Abdomen | 512x512 px | Field of view 330x330 mm | CT slice

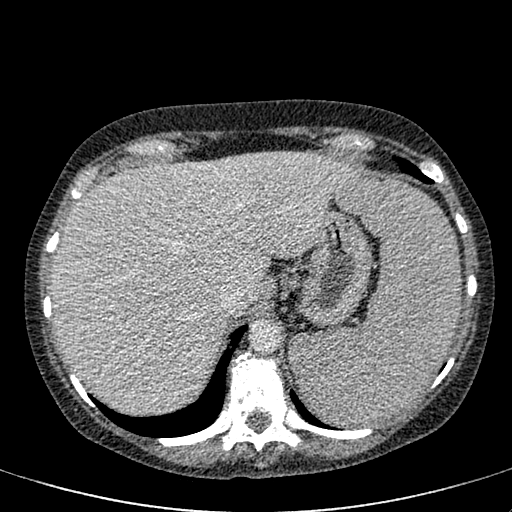

• liver: {"x1": 53, "y1": 154, "x2": 358, "y2": 412}